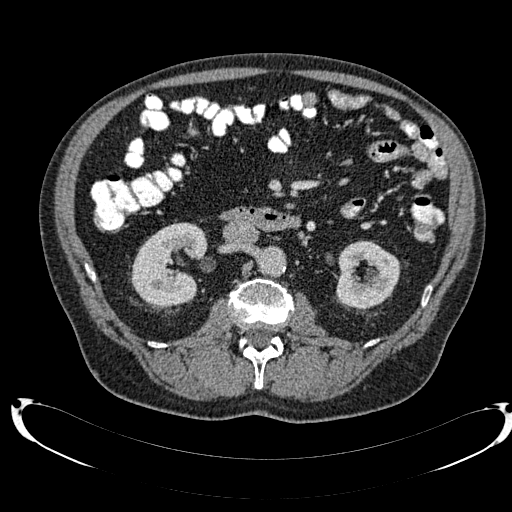 Computed tomography
2 kidney regions are located at [131,223,206,307], [336,241,399,309].